Head.
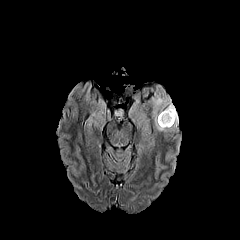
FLAIR MRI.
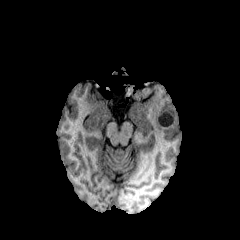
T1-weighted MR image of the same slice.
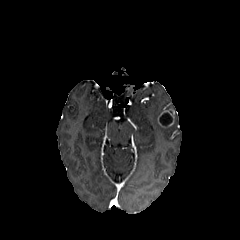
Post-contrast T1-weighted MRI.
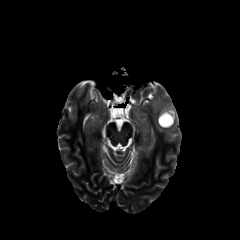
Same slice, T2-weighted MRI.
enhancing tumor: box(157, 107, 174, 127) | non-enhancing tumor core: box(159, 112, 172, 125) | edema: box(148, 85, 178, 134); box(135, 107, 150, 143)